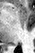 MRI

Annotated regions:
- posterior hippocampus: left=8, top=44, right=15, bottom=45